Slice 95 of 165; CT; 512x512 px; Liver
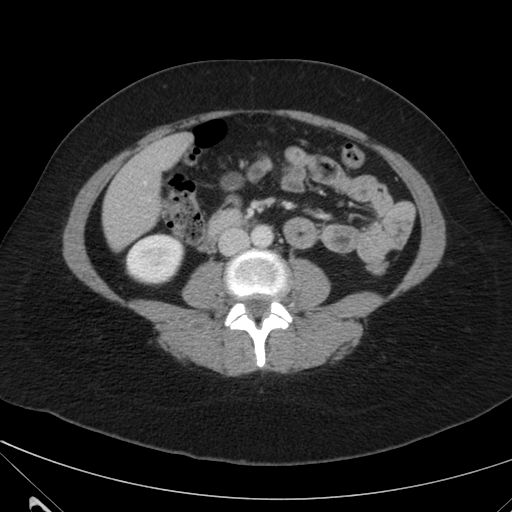 The kidney lies within <bbox>128, 236, 181, 281</bbox>. The liver is bounded by <bbox>103, 133, 191, 248</bbox>.